240x240 px
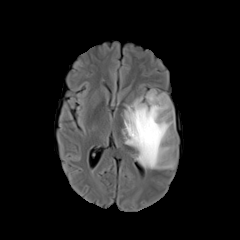
FLAIR magnetic resonance.
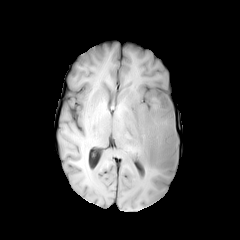
T1-weighted MR.
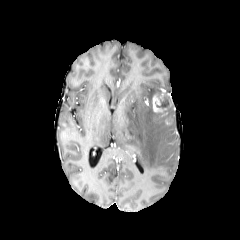
Post-contrast T1-weighted MRI.
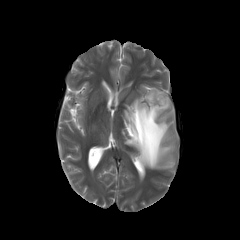
T2-weighted MR image.
Segmented structures:
* non-enhancing tumor core: [151,89,174,115]
* edema: [121,85,178,173]
* enhancing tumor: [153,96,160,111]